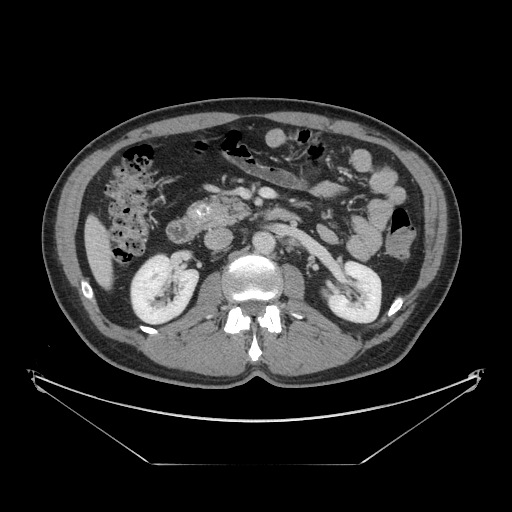
CT slice, Abdomen, Image size 512x512

{
  "pancreatic_tumor": [
    "left=196, top=204, right=210, bottom=218"
  ],
  "pancreas": [
    "left=185, top=195, right=251, bottom=230"
  ]
}